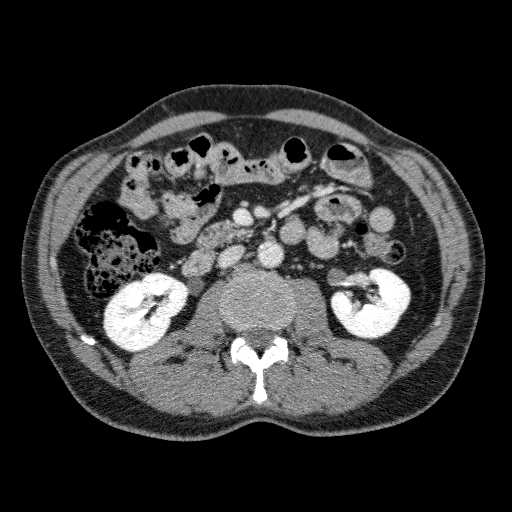
CT image | 512x512
2 kidney regions are located at l=332, t=269, r=409, b=337; l=104, t=274, r=186, b=350.